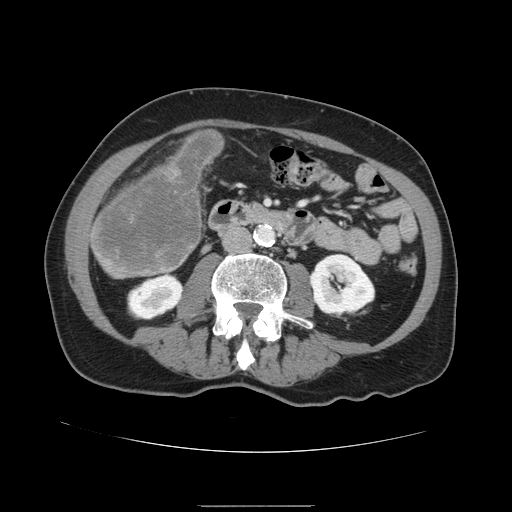 CT scan slice.

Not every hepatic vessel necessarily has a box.
Liver tumor: bounding box {"x1": 94, "y1": 131, "x2": 222, "y2": 273}.